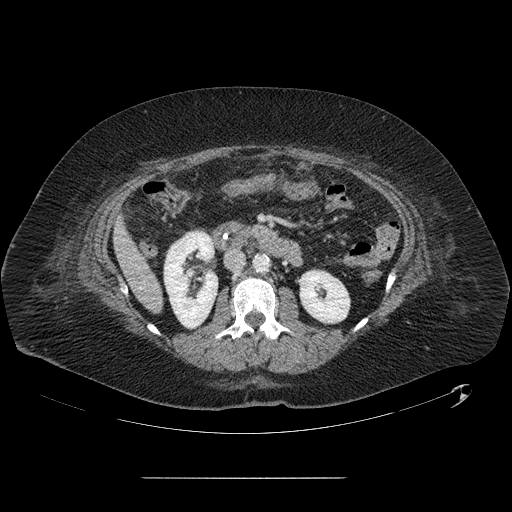
CT image
pancreas:
  - bbox(248, 227, 276, 238)